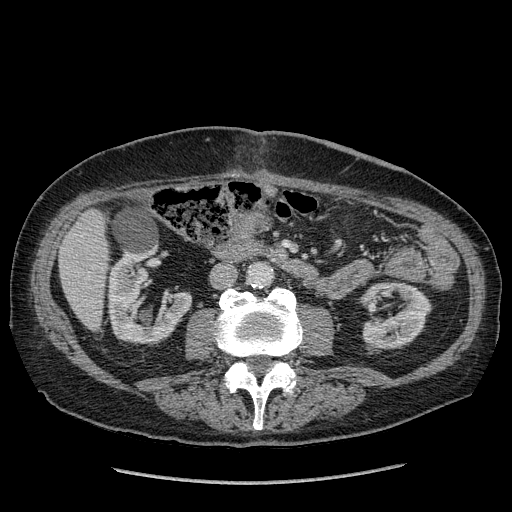
CT image, Abdomen
3 kidney regions are located at 361:283:430:348, 109:253:191:342, 137:268:147:280. The liver lies within 59:209:108:331.